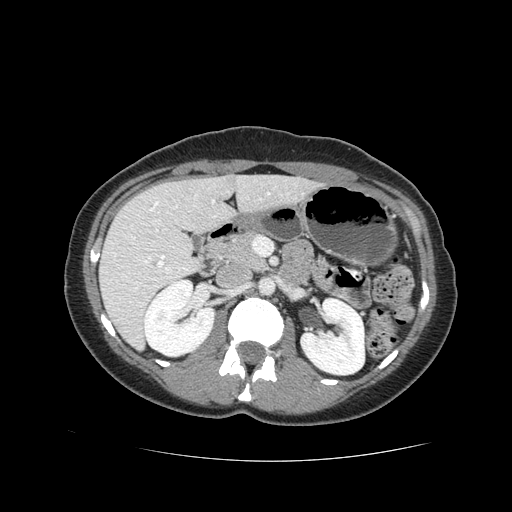

CT image
The pancreas is bounded by 209,233,266,270.